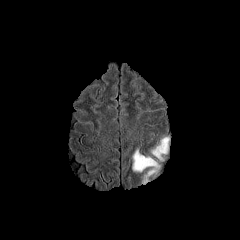
FLAIR MR image.
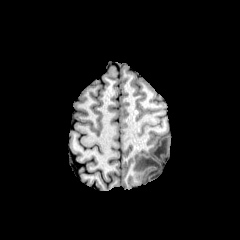
T1-weighted MRI.
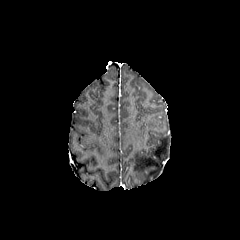
Post-contrast T1-weighted MR.
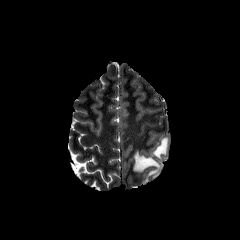
Same slice, T2-weighted MRI.
{"edema": ["<box>133,149,158,184</box>", "<box>152,137,169,159</box>"]}